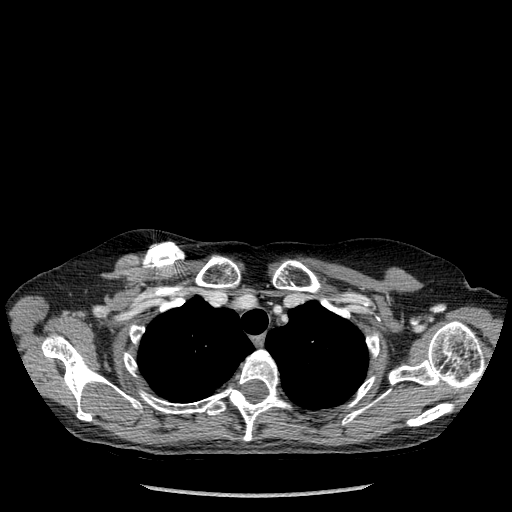
CT slice
Annotated regions:
- bone: box(407, 403, 453, 426); box(123, 352, 136, 376); box(320, 298, 349, 317); box(389, 321, 484, 390); box(155, 288, 184, 311); box(41, 334, 141, 421); box(195, 256, 240, 288); box(129, 324, 144, 343); box(342, 390, 390, 424); box(366, 333, 379, 357); box(348, 376, 374, 406); box(139, 349, 290, 440); box(273, 260, 320, 292)
- lung: box(265, 300, 368, 409); box(138, 296, 268, 402)